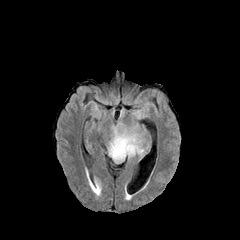
FLAIR MR image.
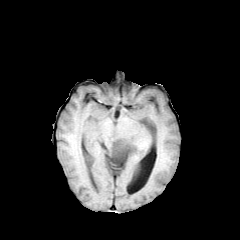
T1-weighted MR.
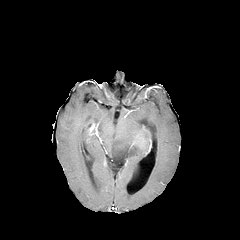
Post-contrast T1-weighted MR.
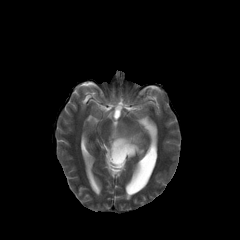
Same slice, T2-weighted MRI.
edema:
  - {"x1": 105, "y1": 120, "x2": 150, "y2": 164}